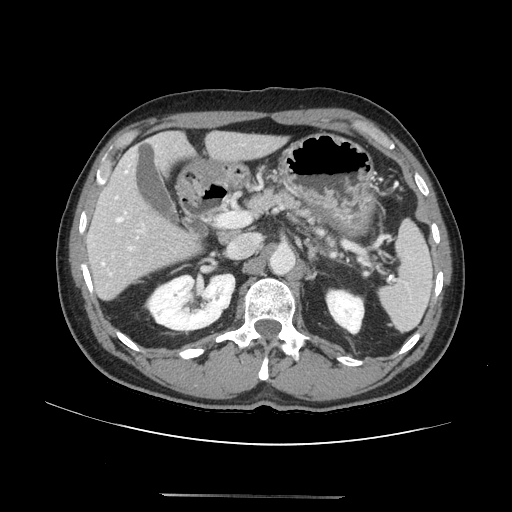 512x512, CT image
<segmentation>
  <pancreas>(249, 190, 334, 246)</pancreas>
</segmentation>